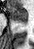
Magnetic resonance, Image size 34x49, Hippocampus
* anterior hippocampus: rect(8, 6, 27, 23)